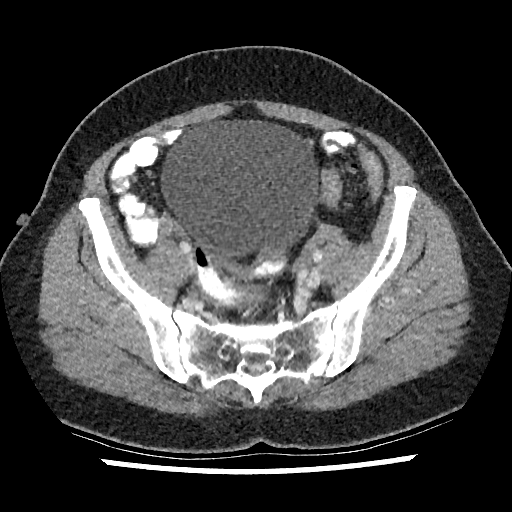

CT slice, Lower abdomen

The urinary bladder is bounded by 161:120:320:264.